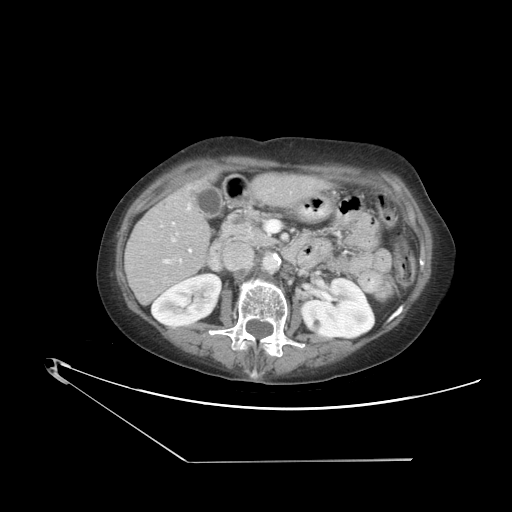

CT scan slice. 512x512.

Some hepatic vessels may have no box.
<segmentation>
  <hepatic_vessel>bbox=[176, 233, 177, 234]; bbox=[179, 259, 181, 262]; bbox=[188, 249, 191, 251]; bbox=[187, 204, 190, 209]; bbox=[172, 238, 175, 241]; bbox=[172, 222, 174, 225]; bbox=[164, 259, 171, 263]</hepatic_vessel>
</segmentation>